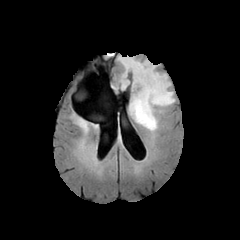
FLAIR magnetic resonance.
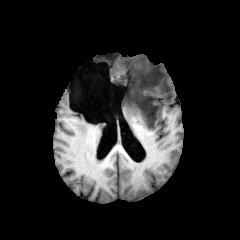
T1-weighted magnetic resonance.
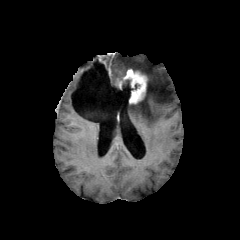
Same slice, post-contrast T1-weighted MR image.
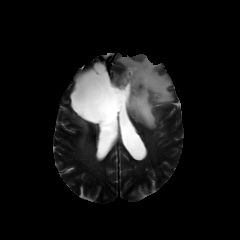
Same slice, T2-weighted MR.
Image size 240x240
Enhancing tumor at <bbox>123, 69, 147, 103</bbox>.
Edema at <bbox>117, 56, 174, 130</bbox>.
Non-enhancing tumor core at <bbox>128, 68, 155, 108</bbox>, <bbox>112, 74, 131, 96</bbox>.